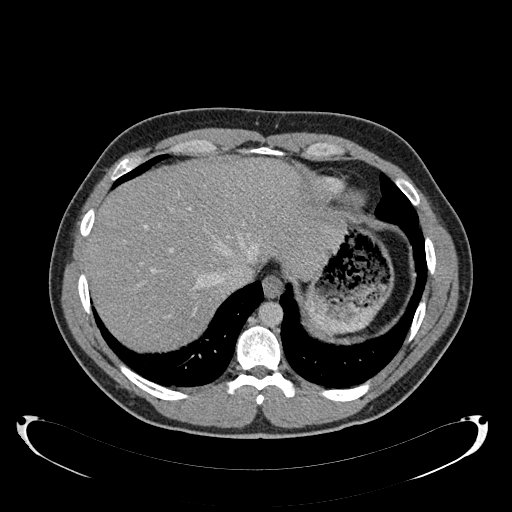 Liver. CT scan slice. liver: 86, 158, 340, 349